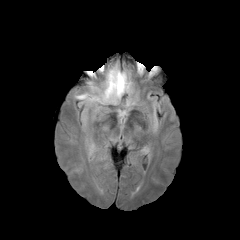
FLAIR MRI.
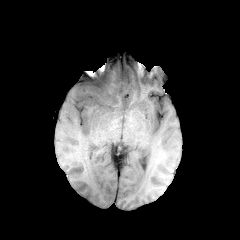
T1-weighted magnetic resonance.
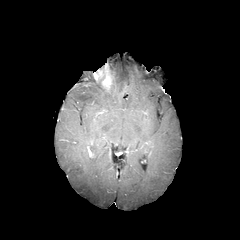
Post-contrast T1-weighted MR image.
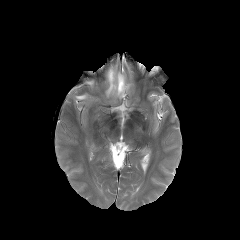
T2-weighted MR image of the same slice.
2 edema regions are bounded by rect(75, 61, 133, 109); rect(118, 98, 131, 119). The enhancing tumor lies within rect(94, 65, 112, 89).